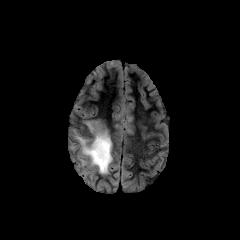
FLAIR MRI.
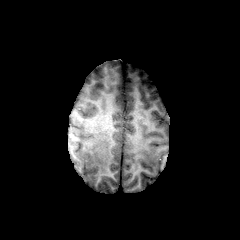
T1-weighted magnetic resonance.
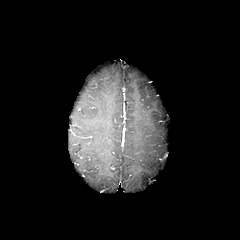
Post-contrast T1-weighted MR image.
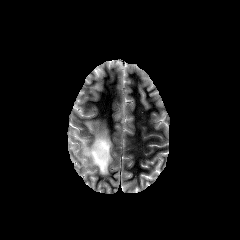
T2-weighted MR image of the same slice.
Head
Edema: bbox(73, 131, 113, 173).